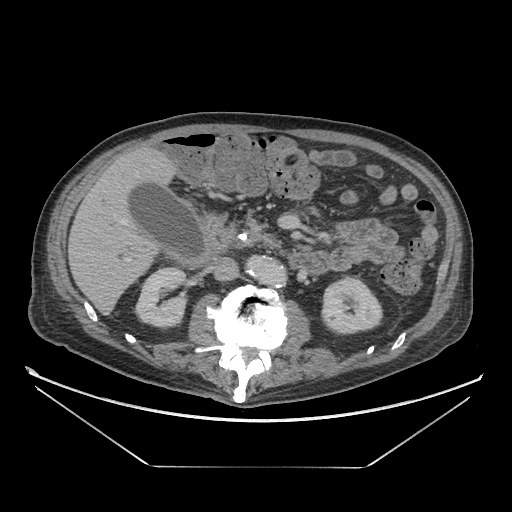

CT image. pancreatic tumor: (251, 232, 262, 242) | pancreas: (244, 231, 273, 245)